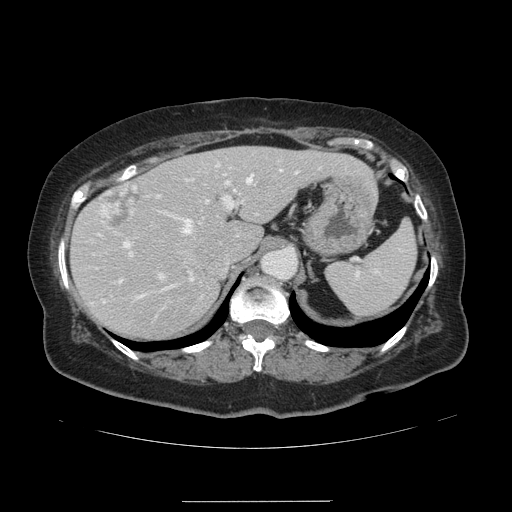
512x512 px. CT slice.
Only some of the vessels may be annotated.
{
  "hepatic_vessel": [
    "(216, 163, 218, 165)",
    "(129, 252, 131, 255)",
    "(116, 279, 121, 282)",
    "(123, 241, 129, 246)",
    "(222, 195, 241, 207)",
    "(205, 200, 208, 202)",
    "(225, 181, 229, 183)",
    "(187, 179, 192, 179)",
    "(179, 217, 191, 232)",
    "(279, 168, 281, 170)",
    "(156, 194, 159, 196)",
    "(157, 273, 162, 278)",
    "(295, 171, 297, 172)",
    "(246, 174, 251, 182)"
  ],
  "liver_tumor": [
    "(100, 182, 139, 231)"
  ]
}